Image size 512x512. CT scan slice. 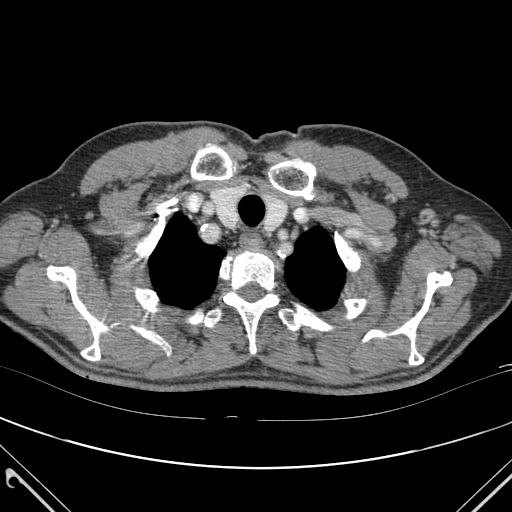
- lung: bbox(285, 227, 345, 310); bbox(149, 214, 225, 308)
- bone: bbox(137, 199, 177, 256); bbox(335, 232, 360, 270); bbox(220, 251, 273, 290); bbox(223, 292, 278, 353); bbox(189, 310, 220, 326); bbox(47, 266, 105, 360); bbox(393, 272, 452, 364); bbox(363, 330, 385, 341); bbox(135, 289, 157, 311); bbox(191, 146, 232, 180); bbox(134, 326, 162, 346); bbox(272, 162, 314, 199); bbox(345, 299, 365, 318); bbox(279, 305, 331, 330)